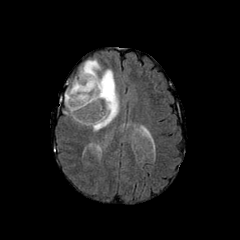
FLAIR MRI.
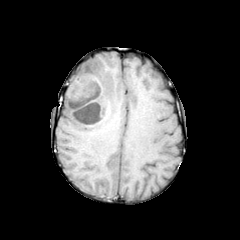
T1-weighted MR image of the same slice.
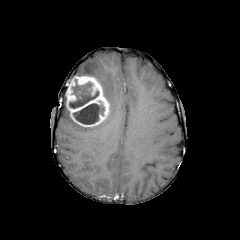
Post-contrast T1-weighted MR image.
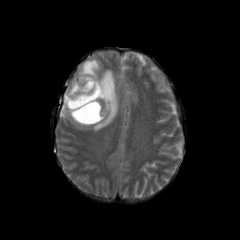
T2-weighted MR.
Head
Findings:
- enhancing tumor: <bbox>65, 76, 109, 126</bbox>
- edema: <bbox>78, 59, 118, 131</bbox>
- non-enhancing tumor core: <bbox>68, 81, 99, 108</bbox>, <bbox>73, 103, 104, 124</bbox>